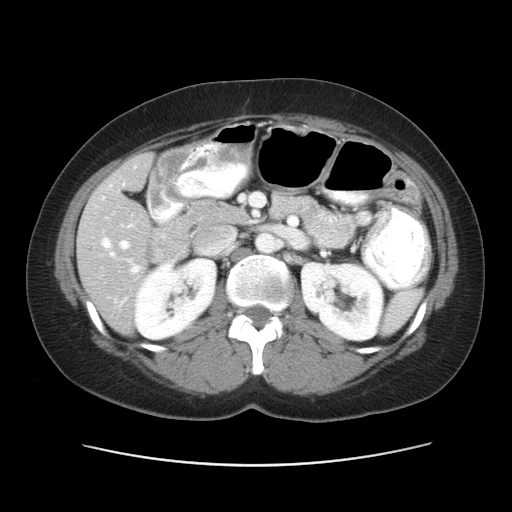 Abdomen, CT image

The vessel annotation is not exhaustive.
Hepatic vessel: bounding box 128 224 131 227, 102 238 110 247, 120 241 128 248, 130 259 139 272, 120 299 125 303, 110 253 113 255.